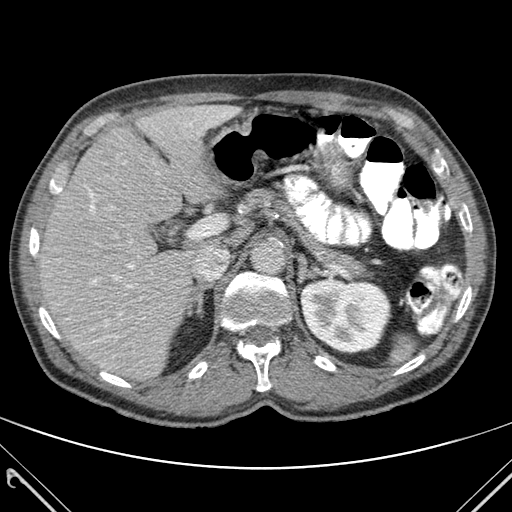

Liver. CT image.

kidney: box=[301, 279, 388, 351] | bone: box=[394, 355, 424, 374]; box=[30, 227, 38, 255]; box=[456, 287, 471, 319]; box=[39, 308, 59, 337]; box=[222, 272, 287, 329]; box=[100, 372, 130, 386]; box=[460, 205, 471, 230]; box=[435, 158, 446, 174]; box=[48, 178, 61, 197]; box=[189, 362, 206, 377]; box=[315, 356, 335, 370]; box=[238, 340, 279, 391] | liver: box=[40, 105, 240, 380]; box=[205, 241, 220, 246]